FLAIR MR.
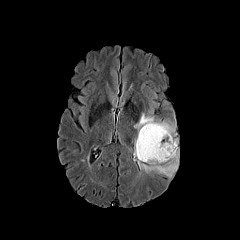
T1-weighted MR image.
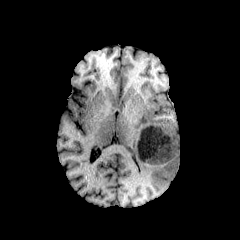
Post-contrast T1-weighted magnetic resonance.
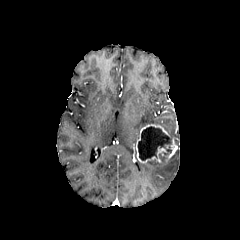
T2-weighted MR image.
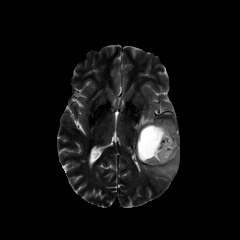
240x240 px, Head
Non-enhancing tumor core at rect(159, 150, 171, 160); rect(137, 126, 171, 161).
Edema at rect(133, 106, 176, 139); rect(138, 150, 178, 177).
Enhancing tumor at rect(136, 124, 176, 163).